CT scan slice; Slice index 100
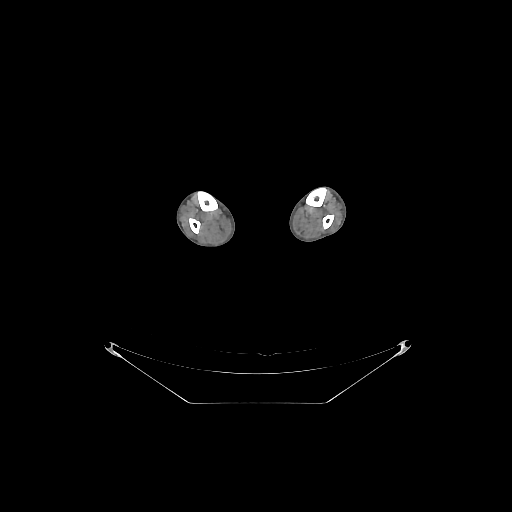 bone:
  - region(197, 191, 217, 211)
  - region(306, 188, 326, 206)
  - region(322, 215, 333, 228)
  - region(189, 218, 200, 233)